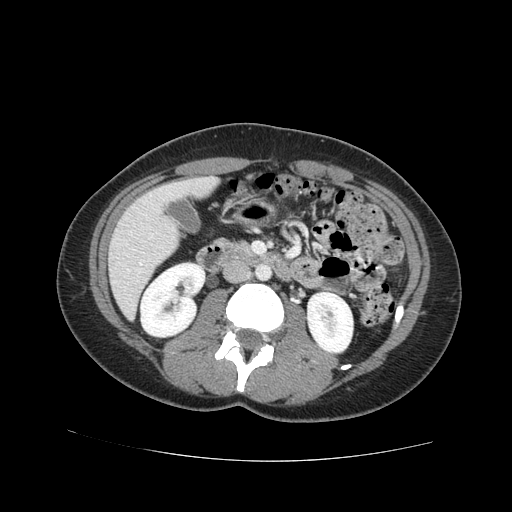 CT slice, 512x512
{"pancreas": ["region(231, 242, 249, 255)"]}